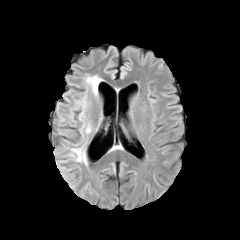
FLAIR MR.
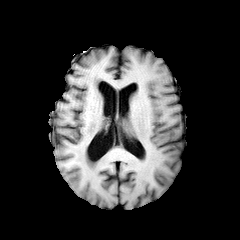
T1-weighted MR of the same slice.
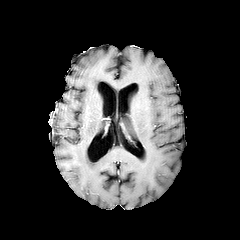
Post-contrast T1-weighted MR image of the same slice.
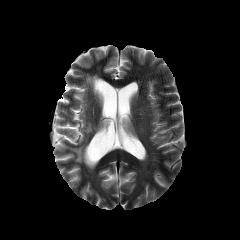
T2-weighted MR image of the same slice.
Head
* edema: 68 144 87 165, 70 75 102 144